FLAIR magnetic resonance.
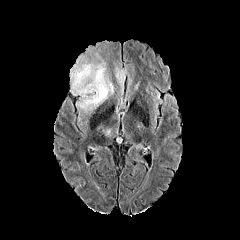
T1-weighted MRI.
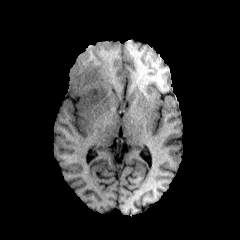
Post-contrast T1-weighted MRI.
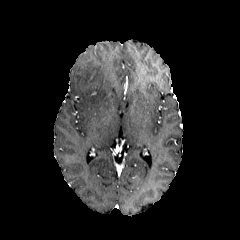
T2-weighted MRI.
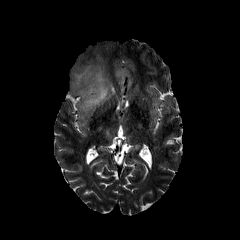
Brain
Edema = {"x1": 115, "y1": 64, "x2": 128, "y2": 93}, {"x1": 71, "y1": 59, "x2": 113, "y2": 112}.